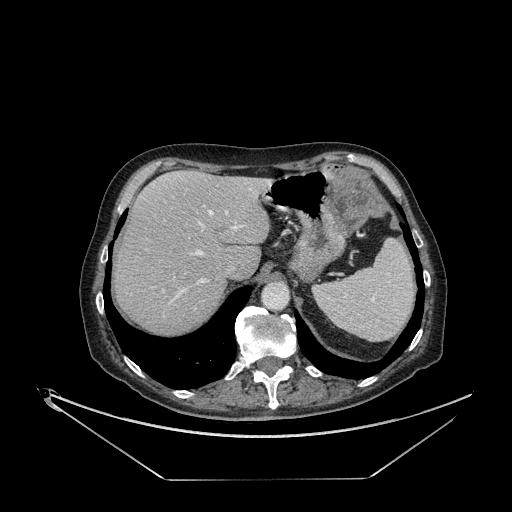

Computed tomography. Abdomen.

liver:
  - <bbox>115, 170, 271, 335</bbox>